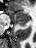 Medial temporal lobe | Magnetic resonance
The posterior hippocampus lies within 17:22:26:26. The anterior hippocampus is at 7:10:29:22.